Slice 160/240 | CT image | 512x512 px

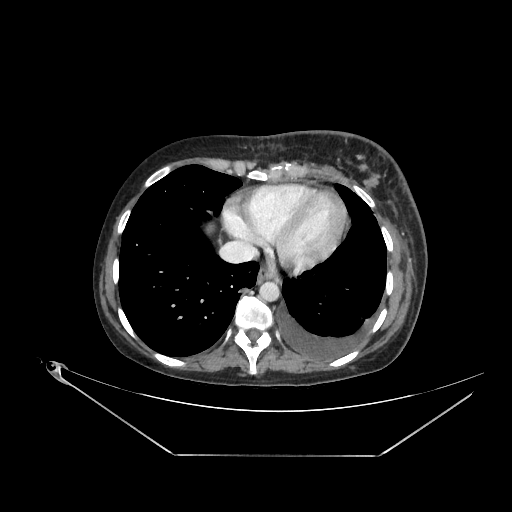 Annotated regions:
• liver: (left=206, top=226, right=215, bottom=236)